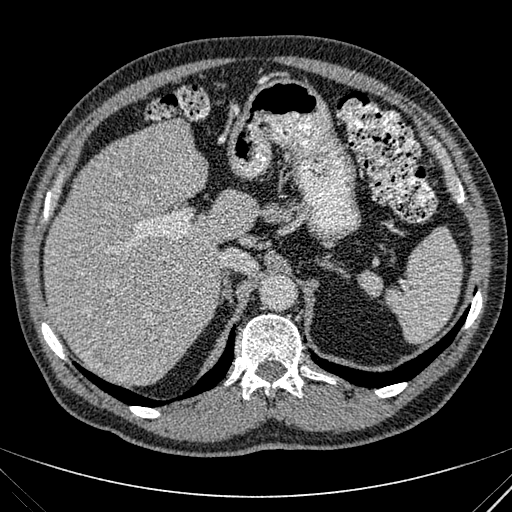 Computed tomography | 512x512
The hepatic lesion is bounded by bbox(94, 338, 119, 367). The liver appears at bbox(46, 121, 256, 384).